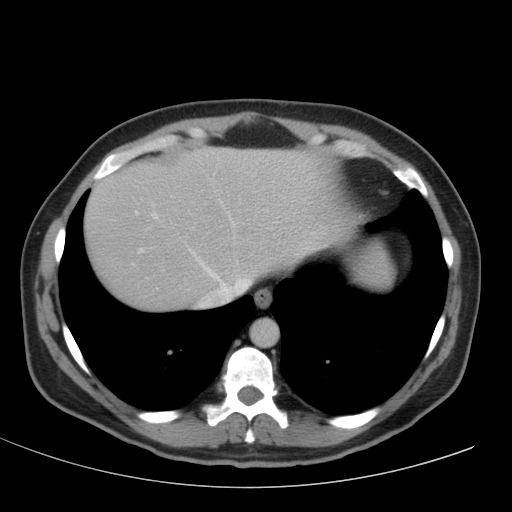 CT scan slice, Abdomen

Liver at <box>85,148,347,309</box>, <box>374,254,386,269</box>.